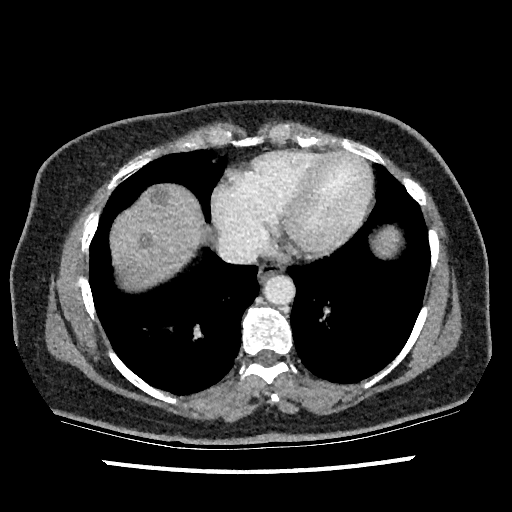
CT, Liver, Image size 512x512
Liver — rect(378, 230, 395, 252); rect(112, 185, 201, 287).
Hepatic lesion — rect(152, 187, 168, 205); rect(140, 235, 151, 247).